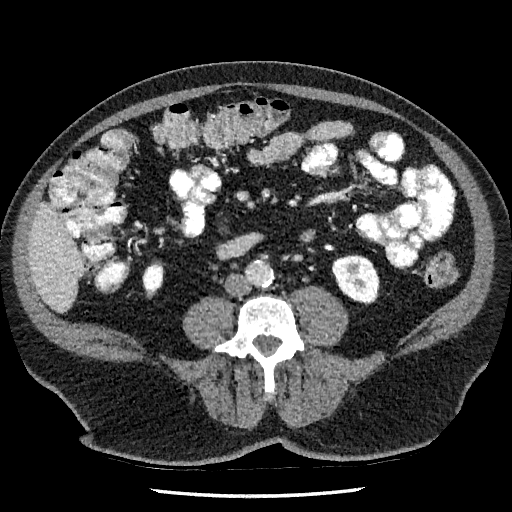

Abdomen; CT slice
kidney: bbox=[143, 265, 162, 291]; bbox=[333, 256, 378, 301] | liver: bbox=[29, 202, 82, 311]